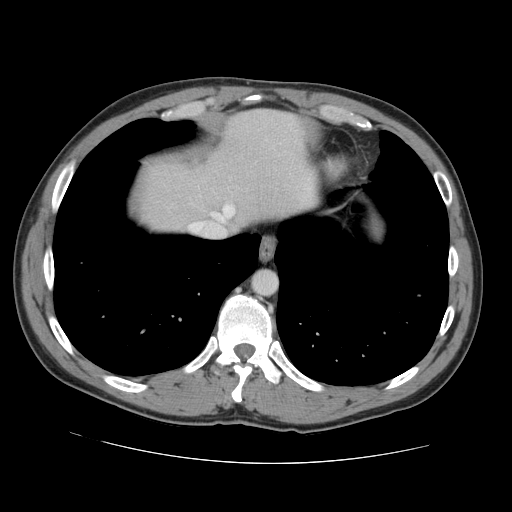
Computed tomography, Abdomen, 512x512
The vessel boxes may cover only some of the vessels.
<segmentation>
  <hepatic_vessel>region(211, 205, 235, 222)</hepatic_vessel>
</segmentation>